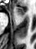

Hippocampus; 36x49; Magnetic resonance

Annotated regions:
- anterior hippocampus: box=[16, 7, 24, 15]